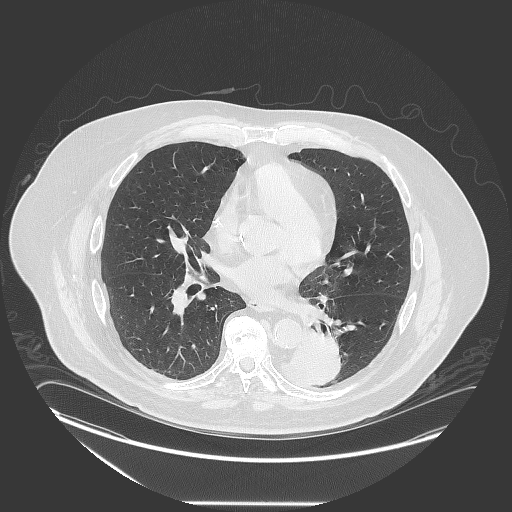
CT.

Lung tumor = <box>274,323,348,387</box>.